Brain; Image width 240 mm; Slice 83/155
FLAIR MR image.
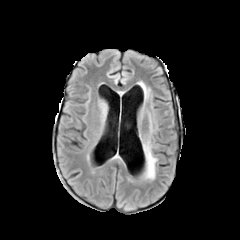
T1-weighted MR image.
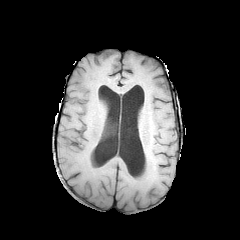
Post-contrast T1-weighted MR image.
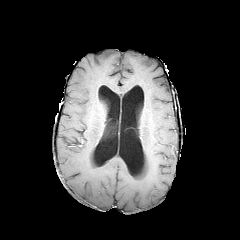
T2-weighted MRI.
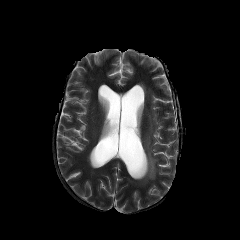
Edema: bounding box [140, 137, 157, 178], [140, 83, 149, 95].